Image width 240 mm; Brain
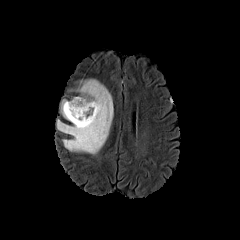
FLAIR MR.
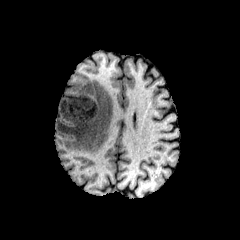
T1-weighted MR.
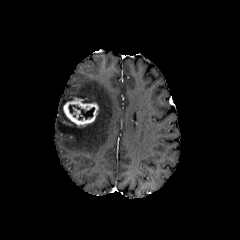
Post-contrast T1-weighted MRI of the same slice.
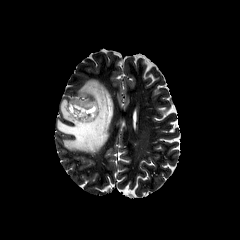
T2-weighted MR image of the same slice.
- edema: (left=57, top=79, right=113, bottom=156), (left=59, top=99, right=69, bottom=119)
- enhancing tumor: (left=63, top=98, right=98, bottom=127)
- non-enhancing tumor core: (left=68, top=104, right=95, bottom=119), (left=74, top=96, right=94, bottom=103)